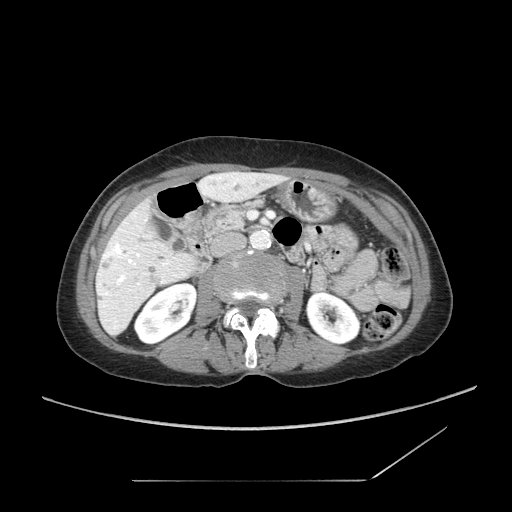 CT slice

Findings:
• pancreas: (left=205, top=201, right=262, bottom=239)
• pancreatic tumor: (left=207, top=209, right=228, bottom=227)